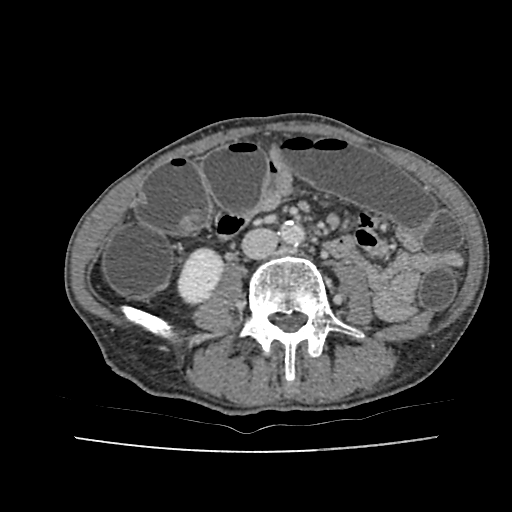

Abdomen; CT slice; Image size 512x512

* kidney: region(179, 250, 222, 302)